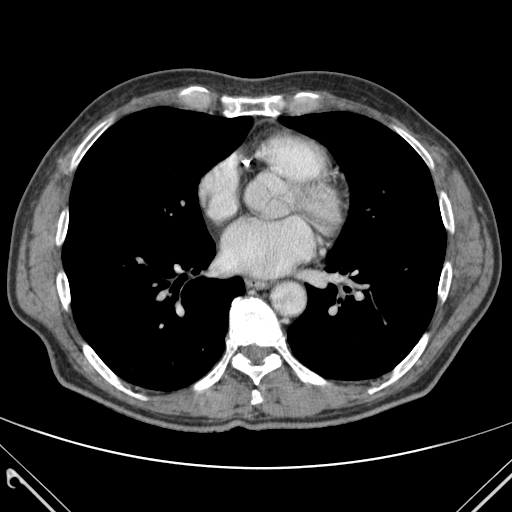 CT slice, Thorax

Bone at {"x1": 195, "y1": 297, "x2": 325, "y2": 390}, {"x1": 57, "y1": 259, "x2": 69, "y2": 308}, {"x1": 251, "y1": 390, "x2": 261, "y2": 403}, {"x1": 369, "y1": 335, "x2": 427, "y2": 393}, {"x1": 72, "y1": 119, "x2": 113, "y2": 166}, {"x1": 177, "y1": 87, "x2": 207, "y2": 94}, {"x1": 232, "y1": 354, "x2": 280, "y2": 384}, {"x1": 83, "y1": 345, "x2": 140, "y2": 397}, {"x1": 438, "y1": 263, "x2": 451, "y2": 300}, {"x1": 220, "y1": 93, "x2": 321, "y2": 116}, {"x1": 56, "y1": 212, "x2": 68, "y2": 248}, {"x1": 440, "y1": 193, "x2": 453, "y2": 231}, {"x1": 396, "y1": 129, "x2": 432, "y2": 166}.
Lung at {"x1": 62, "y1": 107, "x2": 252, "y2": 390}, {"x1": 280, "y1": 111, "x2": 445, "y2": 379}.